Brain, Slice index 71
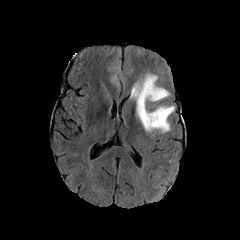
FLAIR MRI.
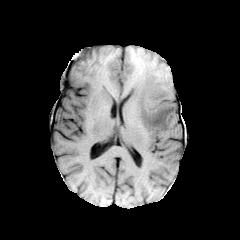
T1-weighted MR.
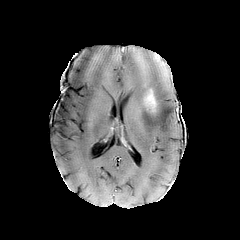
Post-contrast T1-weighted MRI.
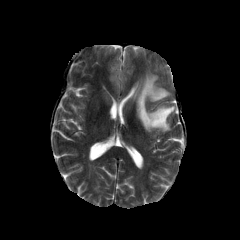
Same slice, T2-weighted MRI.
The edema is located at left=129, top=72, right=175, bottom=133. The enhancing tumor is located at left=146, top=91, right=155, bottom=106.